Image width 400 mm | CT image 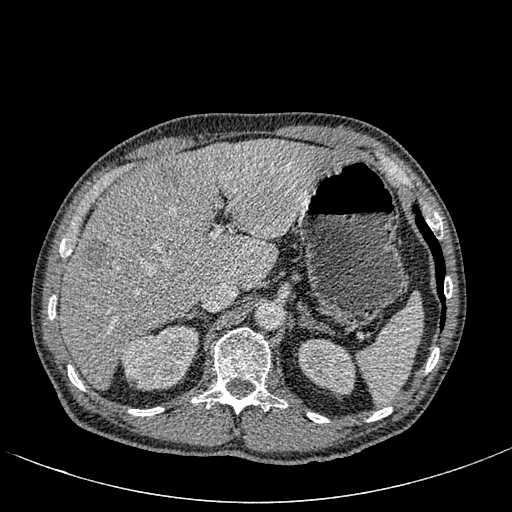 Liver: bounding box region(60, 139, 355, 390).
Liver lesion: bounding box region(82, 238, 107, 269); region(223, 237, 233, 247); region(155, 161, 179, 183); region(213, 144, 229, 160).
Kidney: bounding box region(299, 339, 354, 393); region(120, 326, 198, 389).